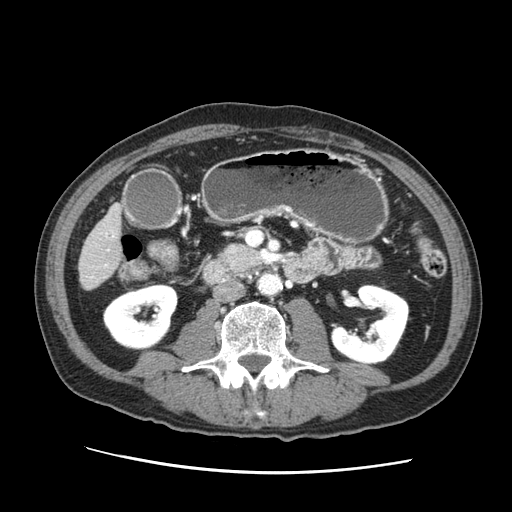

CT image; 512x512
The pancreas is located at [x1=221, y1=244, x2=260, y2=271].